Computed tomography 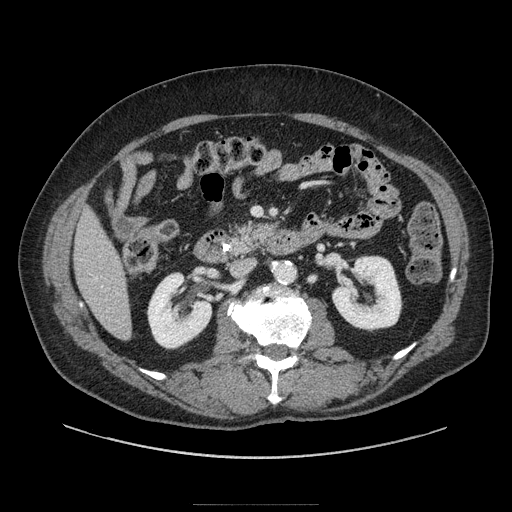

Pancreas = [230,221,278,254].